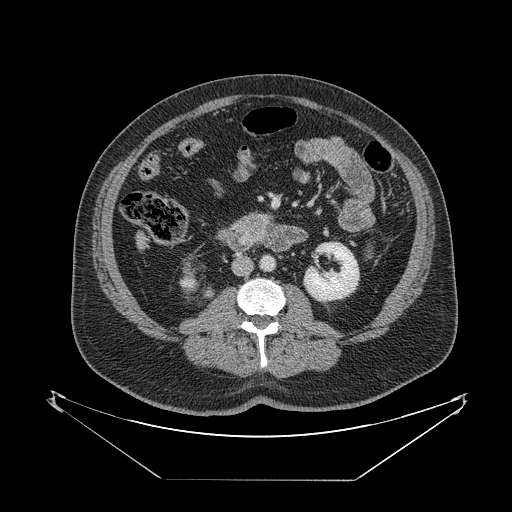 Computed tomography. Image size 512x512.

pancreas:
  - l=236, t=220, r=259, b=239
pancreatic_tumor:
  - l=241, t=213, r=265, b=235